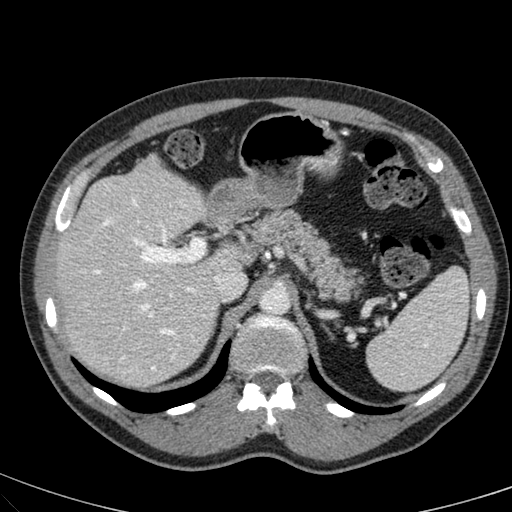

CT slice
- liver: 55,159,243,385